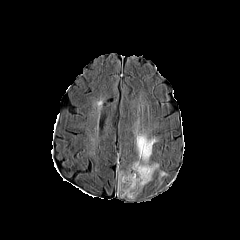
FLAIR magnetic resonance.
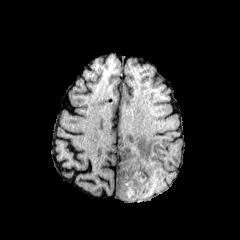
T1-weighted magnetic resonance.
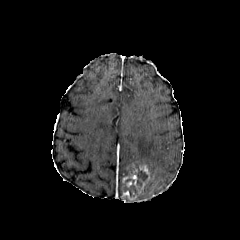
Post-contrast T1-weighted MR.
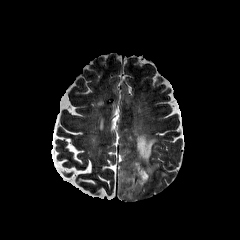
Same slice, T2-weighted MR.
The non-enhancing tumor core is bounded by 135, 163, 147, 188. The enhancing tumor appears at 120, 161, 151, 201. The edema is at 133, 120, 159, 177.